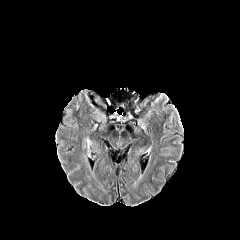
FLAIR MRI.
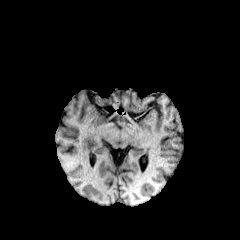
Same slice, T1-weighted magnetic resonance.
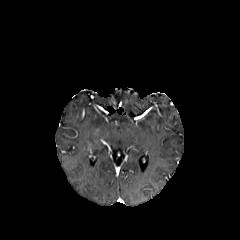
Post-contrast T1-weighted magnetic resonance.
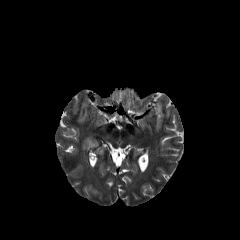
T2-weighted MR image.
The non-enhancing tumor core lies within 83,135,93,144.